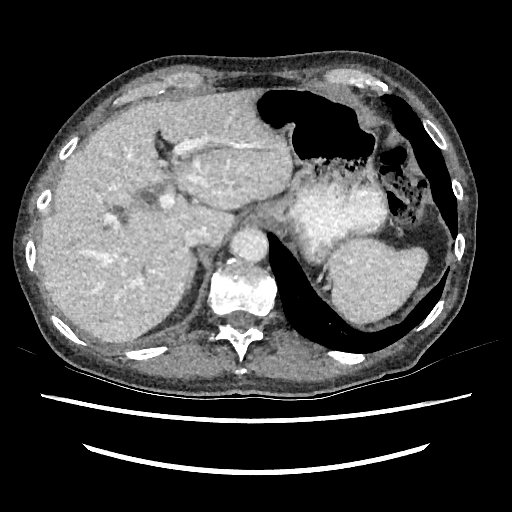 CT, Abdomen

{
  "liver": [
    "(x1=37, y1=89, x2=291, y2=341)"
  ]
}